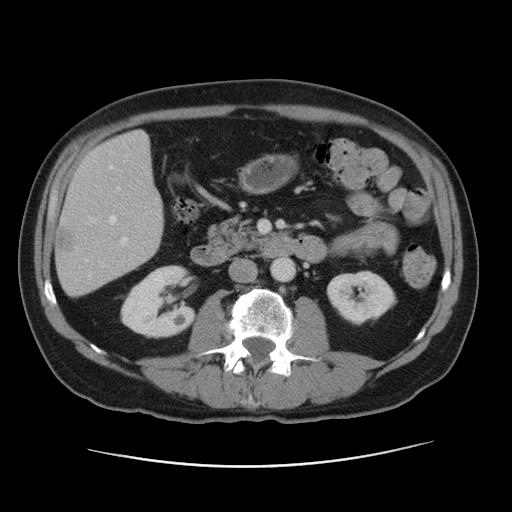 Computed tomography; Liver; 512x512

2 kidney regions are located at (x1=327, y1=271, x2=396, y2=325), (x1=122, y1=266, x2=193, y2=336). The hepatic lesion appears at (x1=55, y1=228, x2=74, y2=252). The liver lies within (x1=56, y1=137, x2=159, y2=293).